Head; 240x240 px; Slice 109/155; Field of view 240 mm wide, 1.00 mm slice spacing
FLAIR MR.
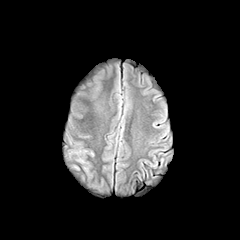
T1-weighted MR image.
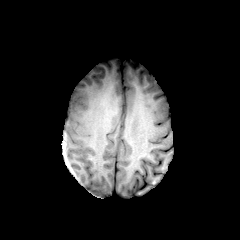
Post-contrast T1-weighted MR image.
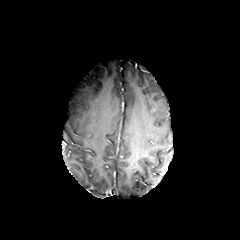
T2-weighted magnetic resonance.
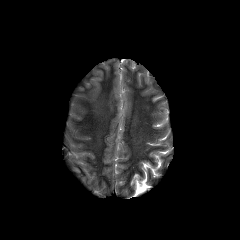
edema:
  - x1=94, y1=101, x2=104, y2=112